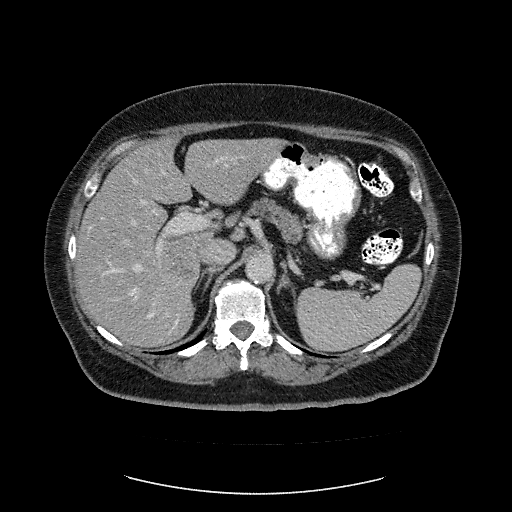
Image size 512x512 | Computed tomography
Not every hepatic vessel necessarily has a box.
liver tumor: region(159, 237, 199, 280) | [15/22] hepatic vessel: region(132, 220, 136, 225); region(107, 260, 110, 264); region(147, 312, 153, 318); region(275, 158, 279, 163); region(176, 316, 178, 324); region(131, 288, 140, 294); region(134, 180, 137, 182); region(215, 155, 247, 162); region(133, 265, 141, 271); region(142, 201, 145, 203); region(166, 313, 169, 316); region(157, 240, 162, 253); region(102, 265, 120, 274); region(163, 171, 166, 174); region(89, 226, 92, 230)